Brain. Slice 66/155.
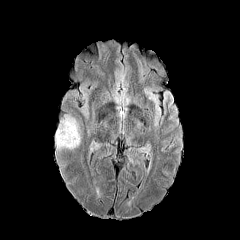
FLAIR magnetic resonance.
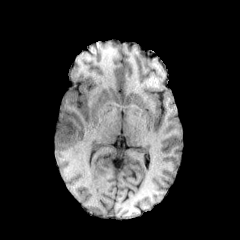
Same slice, T1-weighted MR.
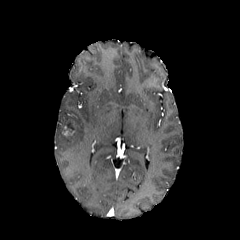
Post-contrast T1-weighted MR image of the same slice.
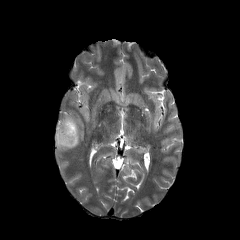
T2-weighted MR image.
Annotated regions:
* non-enhancing tumor core: {"x1": 63, "y1": 121, "x2": 75, "y2": 132}
* edema: {"x1": 55, "y1": 115, "x2": 80, "y2": 148}, {"x1": 81, "y1": 87, "x2": 89, "y2": 105}